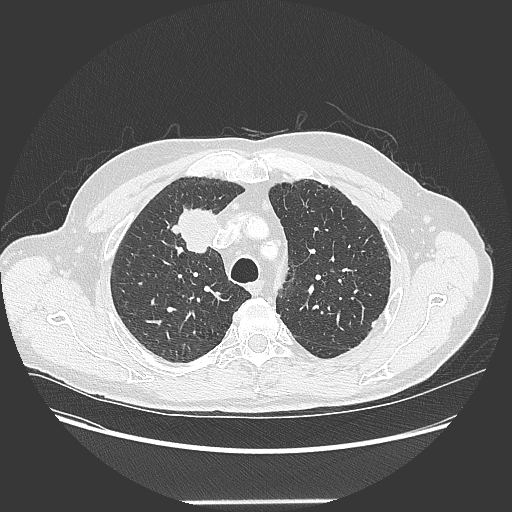 Lung; CT
The lung tumor is bounded by rect(171, 207, 219, 252).